240x240; Image width 240 mm; Slice 98 of 155
FLAIR MRI.
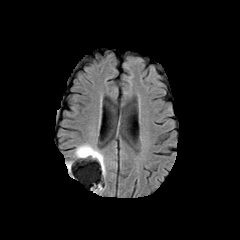
T1-weighted magnetic resonance.
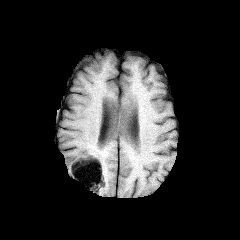
Post-contrast T1-weighted MR.
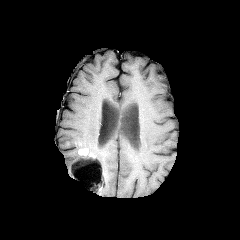
T2-weighted MR image.
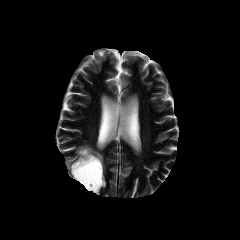
Findings:
- enhancing tumor: bbox(78, 148, 96, 157)
- non-enhancing tumor core: bbox(80, 148, 101, 171)
- edema: bbox(74, 143, 106, 178)